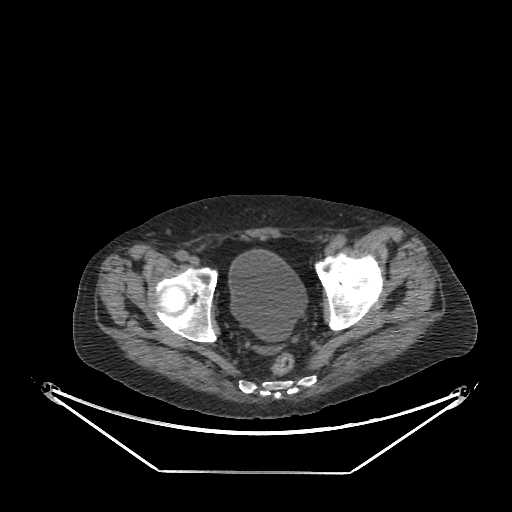 Computed tomography
The urinary bladder lies within 228, 249, 307, 341.